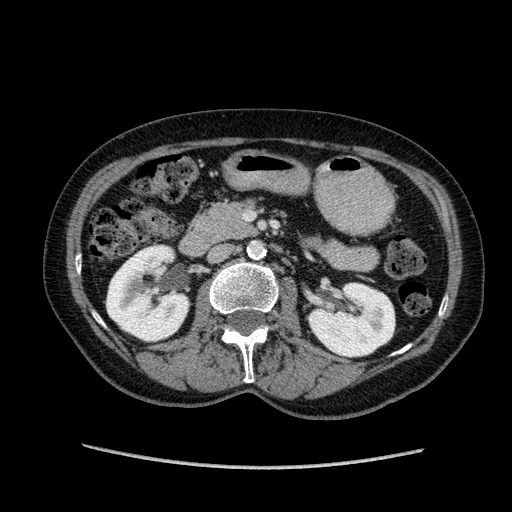 Computed tomography, 512x512, Abdomen
Annotated regions:
• kidney: left=107, top=246, right=187, bottom=340; left=309, top=280, right=394, bottom=356